Slice 14/37, Magnetic resonance, Hippocampus, 37x48 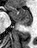 <segmentation>
  <posterior_hippocampus>(left=17, top=22, right=30, bottom=26)</posterior_hippocampus>
  <anterior_hippocampus>(left=8, top=5, right=31, bottom=21)</anterior_hippocampus>
</segmentation>